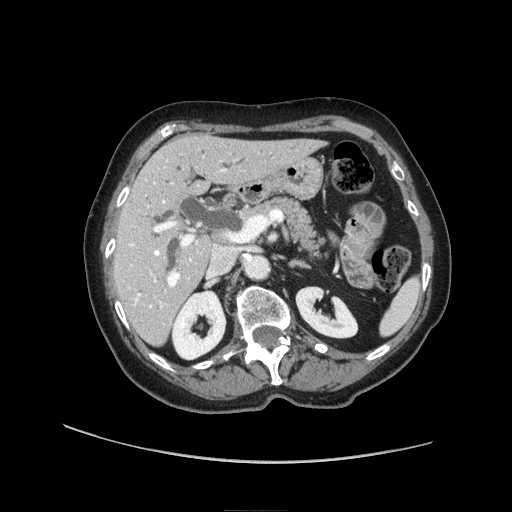 CT slice
Pancreas: [252,197,322,257].